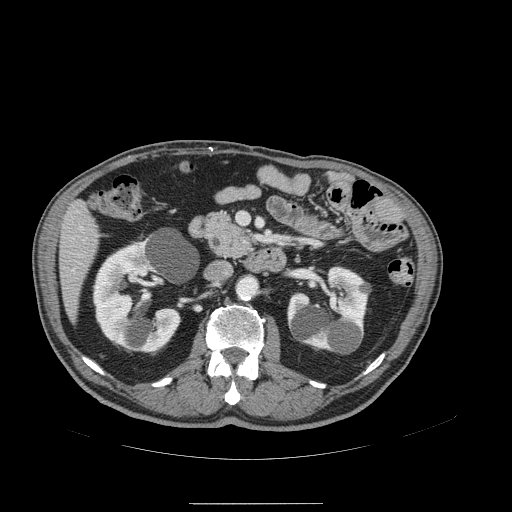

512x512 px | CT scan slice
The pancreas is at x1=203 y1=209 x2=261 y2=261.